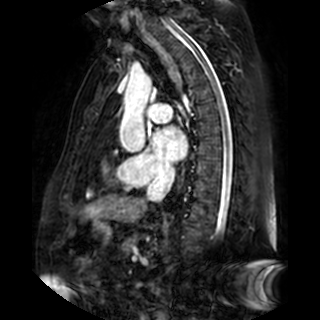

MR image | Cardiac

Left atrium: bounding box {"x1": 152, "y1": 127, "x2": 186, "y2": 161}.